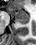
Hippocampus; Image size 36x45; MRI slice
Posterior hippocampus: bounding box l=16, t=20, r=28, b=23.
Anterior hippocampus: bounding box l=8, t=7, r=28, b=19.